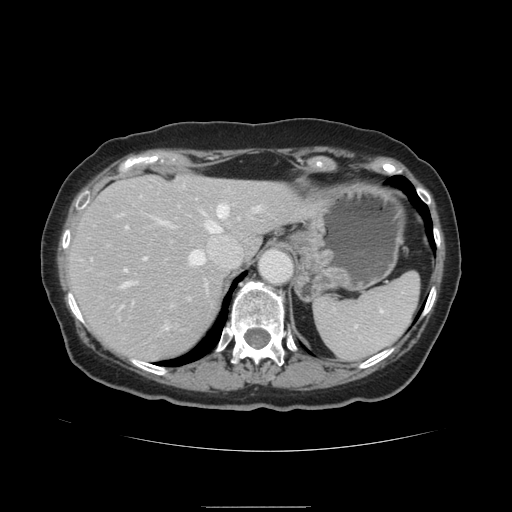
Liver. CT scan slice. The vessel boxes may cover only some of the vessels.
{
  "hepatic_vessel": [
    "bbox(144, 257, 146, 259)",
    "bbox(119, 283, 128, 288)",
    "bbox(165, 326, 167, 328)",
    "bbox(125, 227, 127, 229)",
    "bbox(204, 219, 219, 232)",
    "bbox(254, 206, 260, 210)",
    "bbox(216, 203, 228, 217)",
    "bbox(188, 250, 204, 265)"
  ]
}